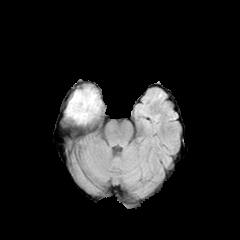
FLAIR MRI.
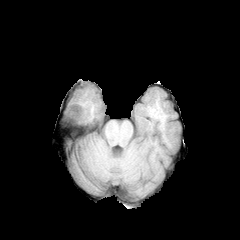
T1-weighted magnetic resonance.
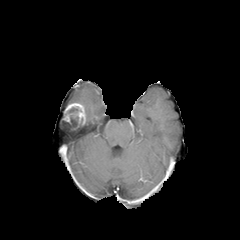
Same slice, post-contrast T1-weighted MRI.
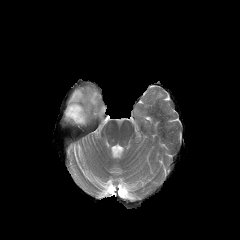
T2-weighted MR.
Head
Edema: 68, 87, 101, 123.
Enhancing tumor: 63, 103, 85, 124.